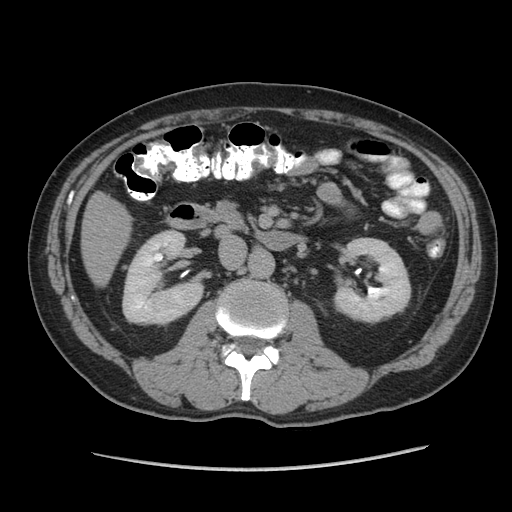 CT
Pancreas: bounding box left=222, top=202, right=231, bottom=218.